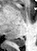
Image size 37x51 | MR image | Medial temporal lobe
<segmentation>
  <posterior_hippocampus>rect(14, 38, 24, 46)</posterior_hippocampus>
</segmentation>